Slice 48 of 91 | CT scan slice | 512x512 px 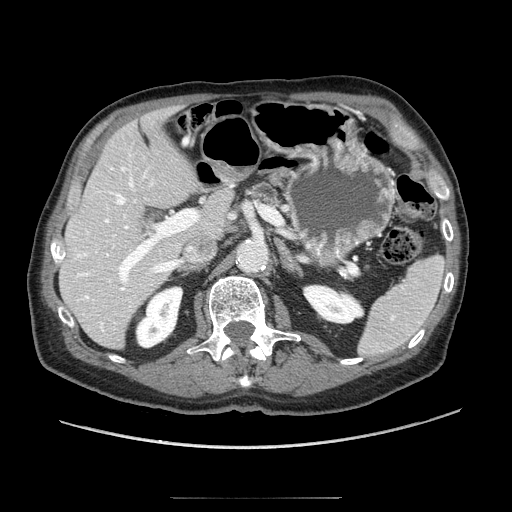

pancreas: {"x1": 248, "y1": 184, "x2": 278, "y2": 203}